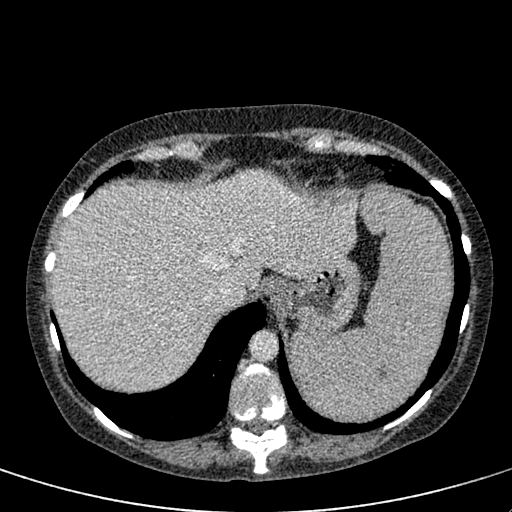 CT slice
liver: bbox=[56, 172, 360, 390]